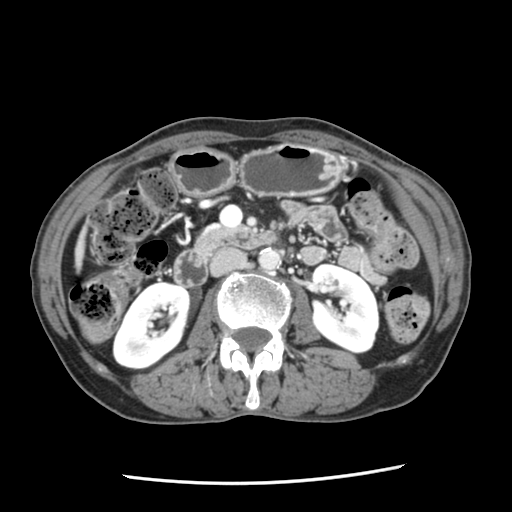

Abdomen; CT

pancreas:
  - bbox=[196, 225, 238, 256]